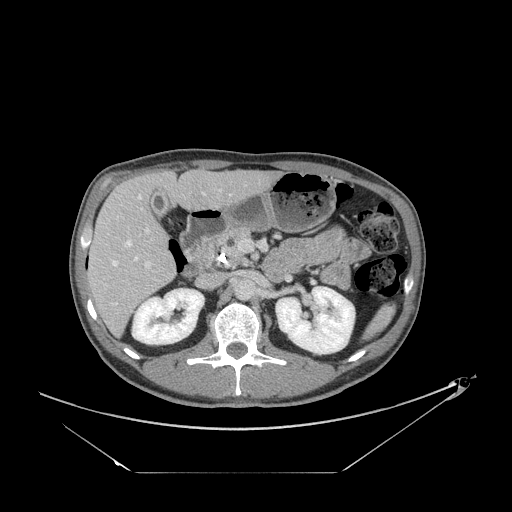

CT image

<segmentation>
  <pancreas>(left=214, top=226, right=250, bottom=257)</pancreas>
</segmentation>